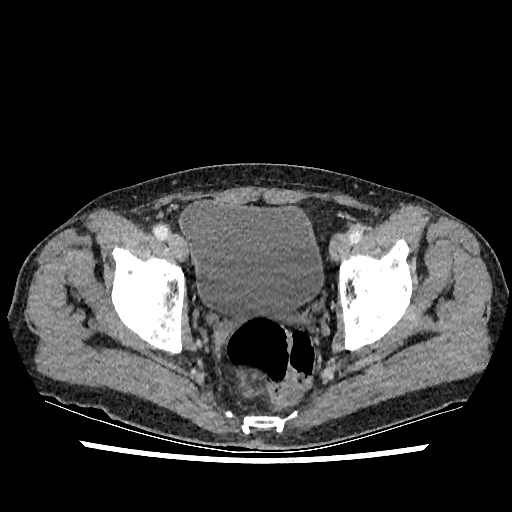

CT slice
urinary_bladder:
  - bbox(181, 200, 323, 333)